FLAIR MRI.
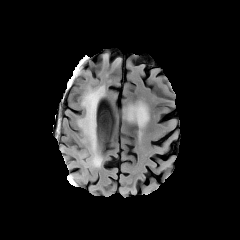
T1-weighted MRI.
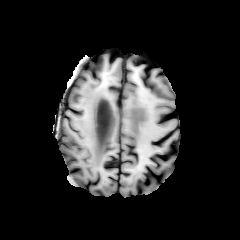
Post-contrast T1-weighted MR image.
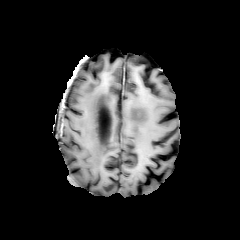
T2-weighted MR.
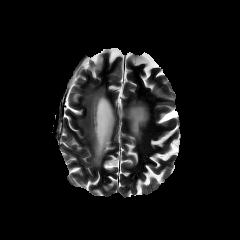
Brain
edema:
  - (x1=79, y1=87, x2=103, y2=169)